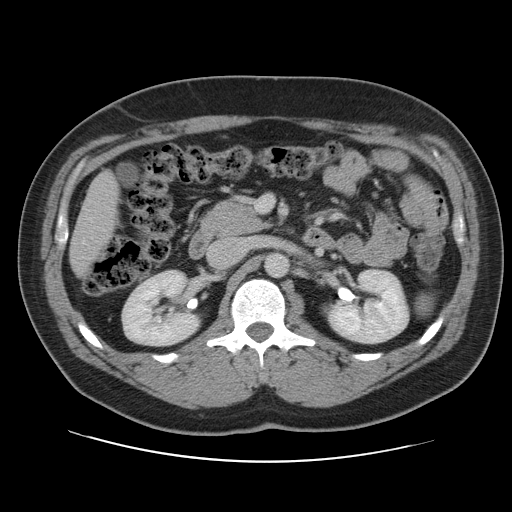 CT slice | 512x512 | Liver
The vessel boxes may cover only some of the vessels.
hepatic vessel: (left=76, top=267, right=82, bottom=273), (left=87, top=258, right=91, bottom=259), (left=72, top=260, right=74, bottom=262), (left=88, top=199, right=90, bottom=201), (left=102, top=235, right=109, bottom=240), (left=103, top=173, right=108, bottom=180), (left=82, top=240, right=84, bottom=244)